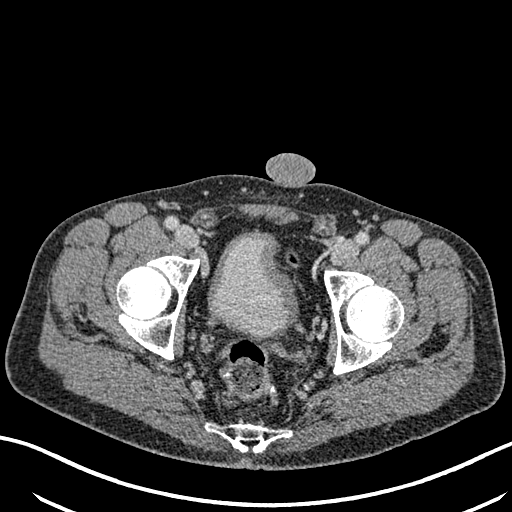 Image size 512x512 | CT image | Pelvis

urinary bladder: x1=211, y1=233, x2=289, y2=334